CT image. Abdomen. Field of view 435 mm wide, 5.00 mm slice spacing. Slice index 31.
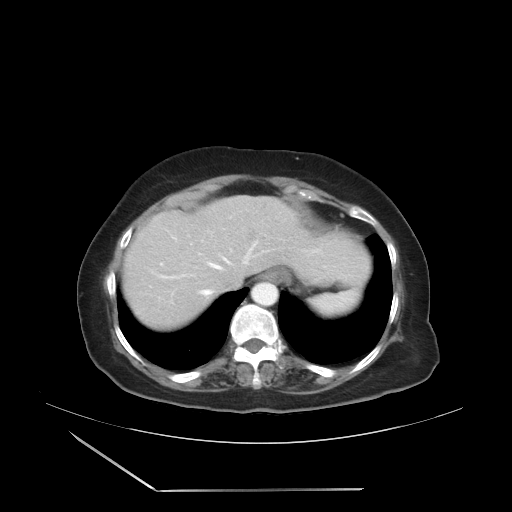 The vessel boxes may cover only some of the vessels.
13 hepatic vessel regions appear at 153,272,194,278; 221,256,230,264; 199,289,212,295; 313,249,319,252; 242,241,266,264; 161,263,163,265; 170,300,172,302; 207,261,222,269; 198,253,200,254; 171,235,176,241; 209,231,212,235; 230,249,231,251; 173,290,174,292.